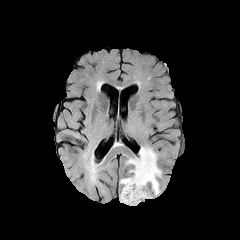
FLAIR magnetic resonance.
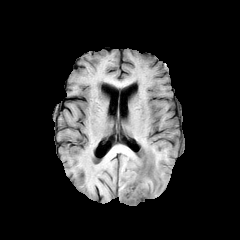
T1-weighted magnetic resonance of the same slice.
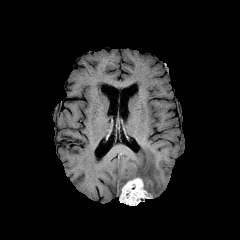
Post-contrast T1-weighted MR.
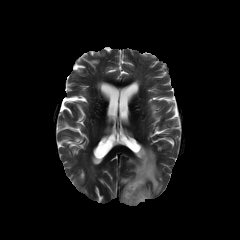
T2-weighted MRI.
240x240. Brain.
Edema: bounding box (120, 147, 161, 195).
Enhancing tumor: bounding box (120, 178, 151, 205).